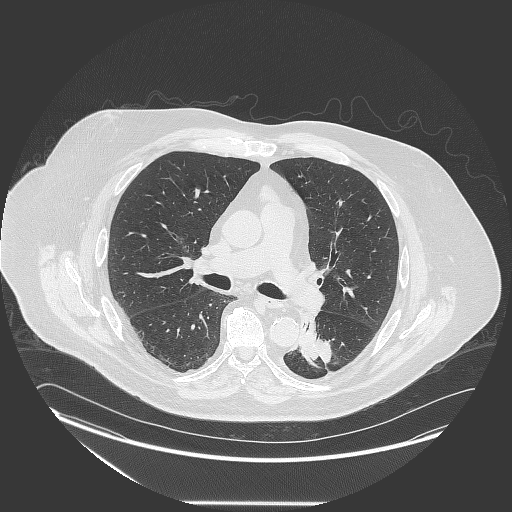 Thorax; CT slice; 512x512 px
The lung tumor is located at 286, 308, 335, 373.